Slice index 26. Computed tomography. Abdomen.

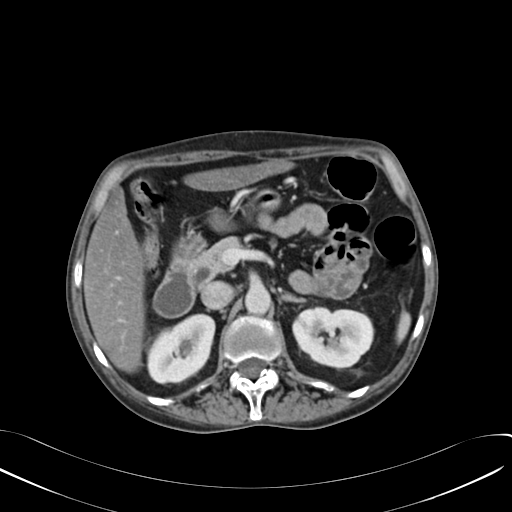 Segmented structures:
• kidney: (149,315,213,382), (293,308,371,366)
• liver: (187,160,293,192), (86,188,144,369)